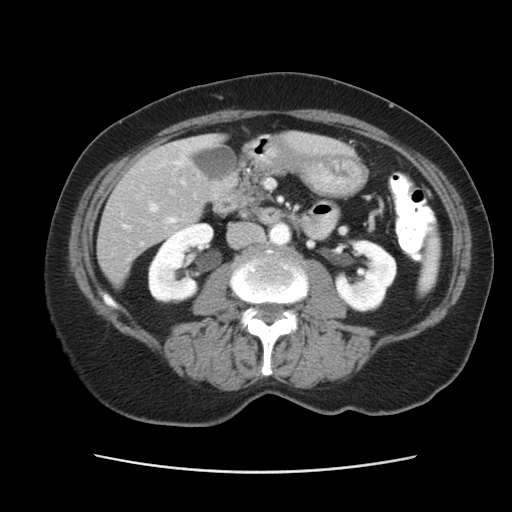
CT image. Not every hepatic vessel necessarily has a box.
• hepatic vessel: (181, 181, 185, 184), (124, 226, 129, 228), (151, 205, 156, 210), (175, 160, 185, 166), (167, 217, 175, 223)